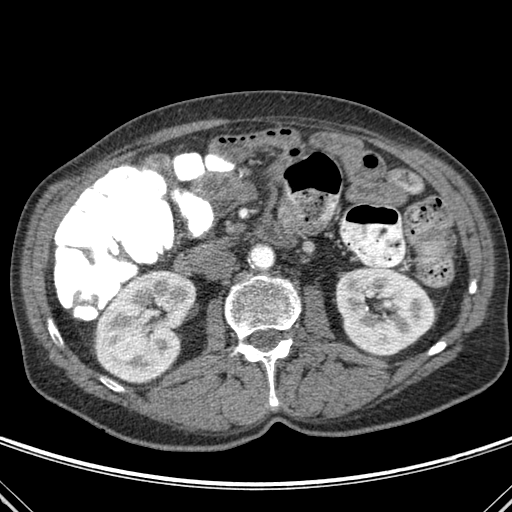

Computed tomography; Abdomen

Kidney = (337, 265, 433, 354), (96, 274, 194, 381).
Bone = (428, 341, 445, 354), (48, 319, 61, 342), (470, 282, 476, 293), (240, 209, 247, 216), (100, 377, 123, 391), (225, 274, 300, 406).